Slice 67/155; Brain; 240x240
FLAIR MR image.
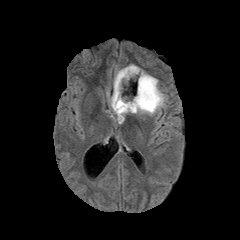
T1-weighted MR.
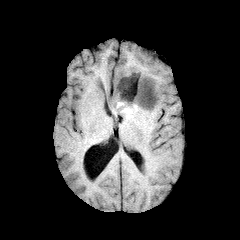
Post-contrast T1-weighted magnetic resonance.
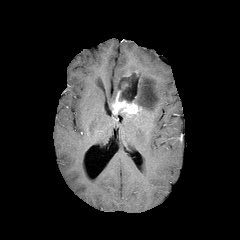
T2-weighted magnetic resonance.
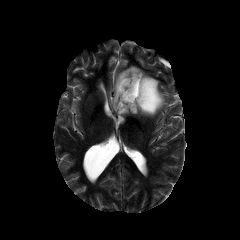
Segmented structures:
- edema: [106,65,167,116]
- non-enhancing tumor core: [116,76,154,110], [114,113,127,121], [120,76,129,83]
- enhancing tumor: [112,90,142,114]